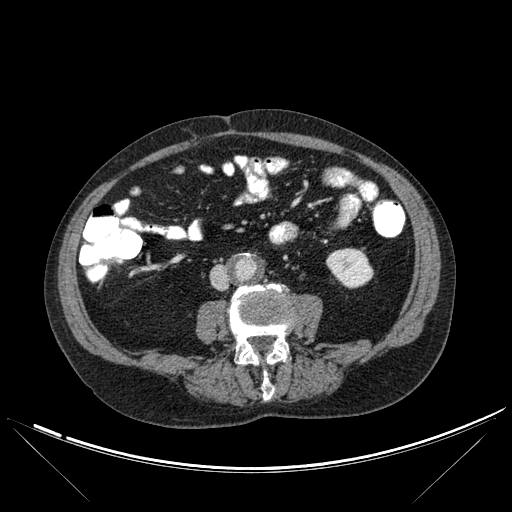
CT. Abdomen.

* bone: x1=230, y1=284, x2=292, y2=399
* kidney: x1=326, y1=249, x2=372, y2=287